Slice 580/677, Image width 367 mm, 512x512, CT scan slice

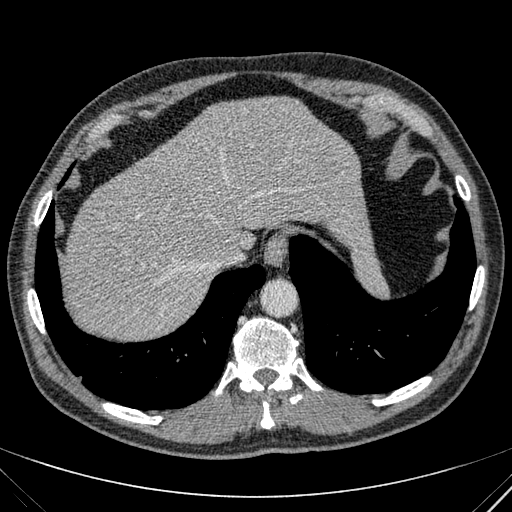
<segmentation>
  <liver>box(62, 98, 373, 338)</liver>
</segmentation>